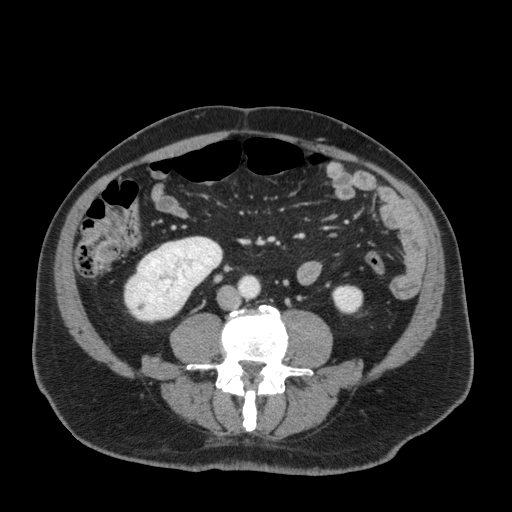
Abdomen. Computed tomography.

Segmented structures:
• kidney: box=[125, 237, 221, 319]; box=[334, 287, 361, 311]